Brain | 240x240 px | Slice 106/155
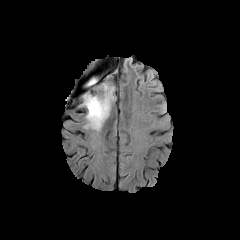
FLAIR magnetic resonance.
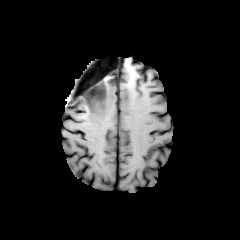
T1-weighted MR.
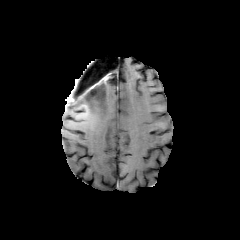
Post-contrast T1-weighted MR image.
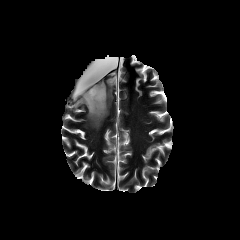
T2-weighted magnetic resonance.
Edema = 84 76 98 89, 84 81 113 131.
Non-enhancing tumor core = 81 86 99 107.